Field of view 240 mm wide, 1.00 mm slice spacing
FLAIR magnetic resonance.
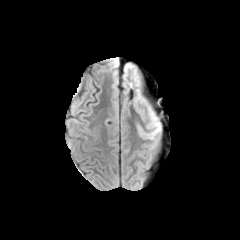
T1-weighted MR image.
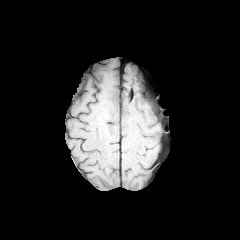
Post-contrast T1-weighted MRI.
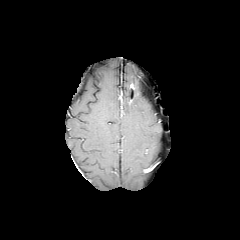
T2-weighted MR.
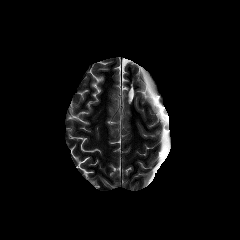
edema:
  - x1=142, y1=108, x2=161, y2=140